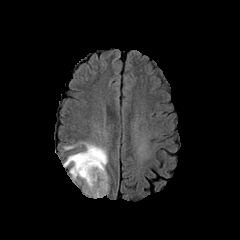
FLAIR magnetic resonance.
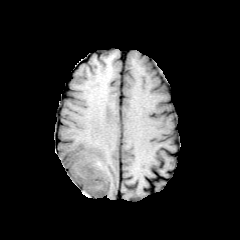
T1-weighted MR.
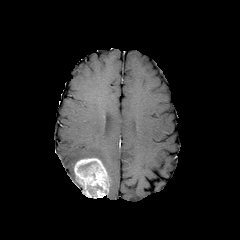
Post-contrast T1-weighted MRI.
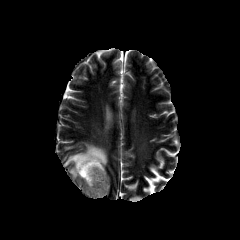
T2-weighted MR of the same slice.
Head, 240x240
The enhancing tumor is located at box(73, 158, 109, 198). The edema is bounded by box(63, 142, 108, 180).